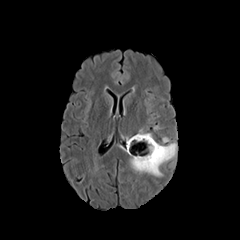
FLAIR MRI.
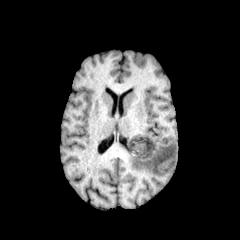
T1-weighted MR.
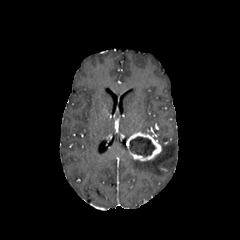
Post-contrast T1-weighted MRI.
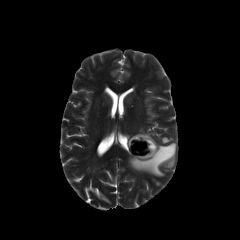
T2-weighted magnetic resonance.
Brain.
non-enhancing tumor core: l=129, t=136, r=155, b=157 | enhancing tumor: l=127, t=131, r=161, b=160 | edema: l=129, t=143, r=176, b=175